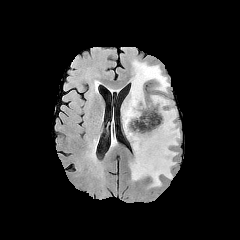
FLAIR MR image.
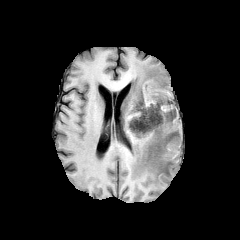
T1-weighted magnetic resonance.
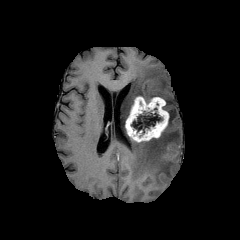
Post-contrast T1-weighted MRI of the same slice.
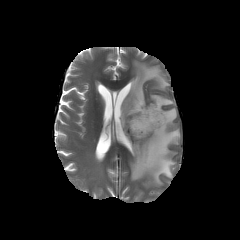
Same slice, T2-weighted MRI.
Brain
2 edema regions are located at [121,60,169,133], [126,100,179,186]. The enhancing tumor lies within [125,96,169,141]. 2 non-enhancing tumor core regions are located at [131,108,162,136], [140,109,173,152].